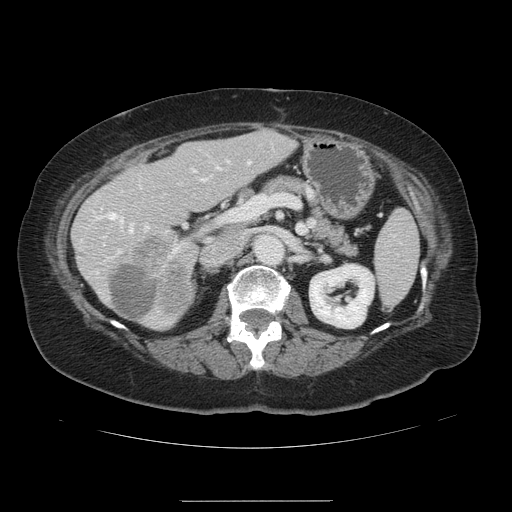

Computed tomography; Abdomen
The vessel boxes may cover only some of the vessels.
Liver tumor = region(131, 237, 191, 311); region(111, 264, 157, 320).
Hepatic vessel = region(129, 226, 132, 231); region(216, 167, 219, 168); region(144, 225, 147, 229); region(107, 213, 122, 225); region(171, 245, 178, 253); region(94, 214, 103, 218); region(200, 178, 206, 179); region(209, 175, 211, 176); region(191, 169, 194, 170); region(116, 249, 120, 254); region(226, 160, 228, 162); region(247, 160, 249, 163).